512x512. Slice 26 of 55. CT scan slice.
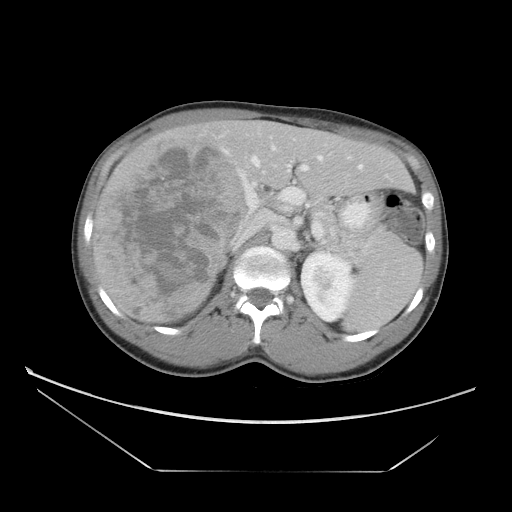
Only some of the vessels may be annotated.
The liver tumor is at (left=92, top=126, right=248, bottom=323). 6 hepatic vessel regions appear at (left=318, top=155, right=322, bottom=158), (left=245, top=181, right=257, bottom=209), (left=271, top=143, right=276, bottom=150), (left=286, top=161, right=291, bottom=166), (left=252, top=156, right=258, bottom=164), (left=301, top=165, right=307, bottom=170).